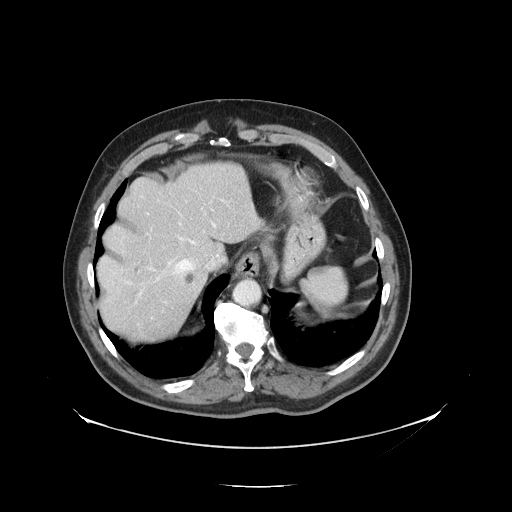 CT; Liver
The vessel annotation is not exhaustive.
Liver tumor at [x1=185, y1=275, x2=193, y2=282].
Hepatic vessel at [x1=210, y1=199, x2=212, y2=203], [x1=147, y1=234, x2=149, y2=236], [x1=148, y1=268, x2=154, y2=270], [x1=168, y1=261, x2=171, y2=265], [x1=207, y1=259, x2=214, y2=268], [x1=191, y1=241, x2=195, y2=243], [x1=165, y1=302, x2=166, y2=303], [x1=213, y1=222, x2=215, y2=227], [x1=162, y1=270, x2=165, y2=272], [x1=181, y1=273, x2=185, y2=278], [x1=217, y1=254, x2=225, y2=260], [x1=190, y1=268, x2=194, y2=270], [x1=194, y1=276, x2=206, y2=298].